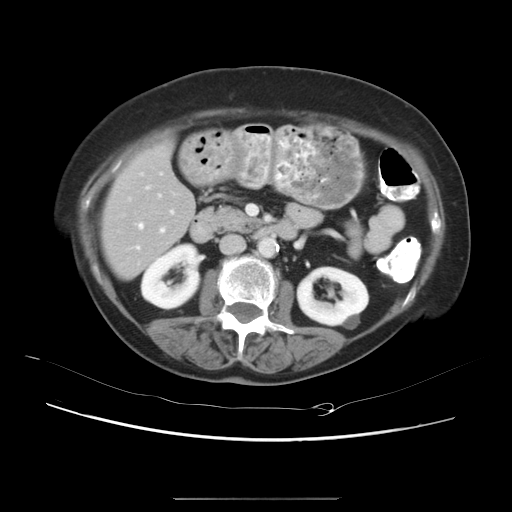 Computed tomography | Image size 512x512
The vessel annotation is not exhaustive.
hepatic_vessel:
  - 158, 194, 160, 197
  - 140, 173, 142, 175
  - 128, 198, 130, 200
  - 130, 246, 139, 249
  - 136, 222, 143, 229
  - 121, 214, 123, 216
  - 160, 173, 162, 174
  - 170, 210, 173, 213
  - 137, 261, 139, 263
  - 160, 228, 165, 233
  - 145, 186, 150, 189